Head, Image size 240x240
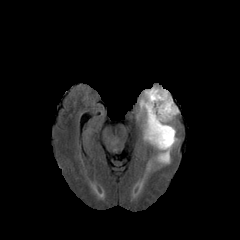
FLAIR MR image.
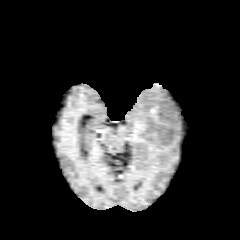
T1-weighted MR.
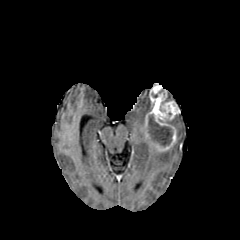
Same slice, post-contrast T1-weighted magnetic resonance.
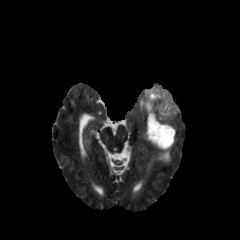
Same slice, T2-weighted MRI.
{
  "edema": [
    "l=137, t=89, r=150, b=120",
    "l=155, t=149, r=171, b=163"
  ],
  "non-enhancing_tumor_core": [
    "l=148, t=115, r=172, b=146"
  ],
  "enhancing_tumor": [
    "l=144, t=84, r=179, b=151"
  ]
}